FLAIR magnetic resonance.
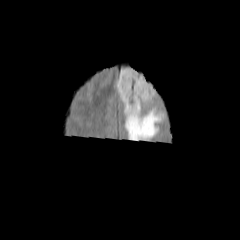
T1-weighted MRI.
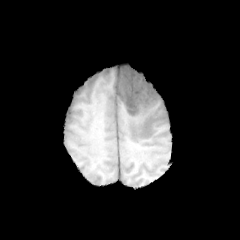
Post-contrast T1-weighted MR.
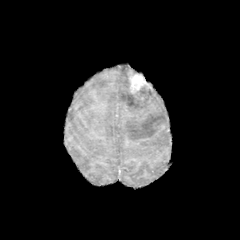
T2-weighted MR image.
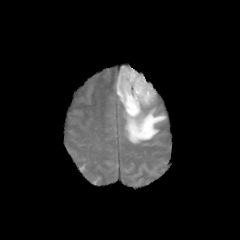
240x240 px; Head
Edema at rect(116, 65, 166, 143).
Enhancing tumor at rect(126, 70, 150, 97).